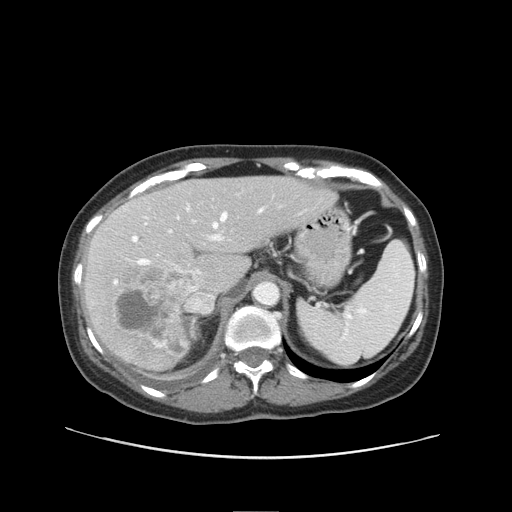
CT slice | 512x512 px
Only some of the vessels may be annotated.
The liver tumor lies within rect(107, 259, 203, 354). 10 hepatic vessel regions are bounded by rect(259, 209, 263, 212); rect(133, 237, 137, 241); rect(168, 229, 171, 232); rect(213, 223, 218, 228); rect(186, 206, 190, 210); rect(221, 213, 226, 220); rect(177, 216, 179, 218); rect(141, 259, 145, 259); rect(209, 234, 222, 240); rect(176, 266, 202, 274).